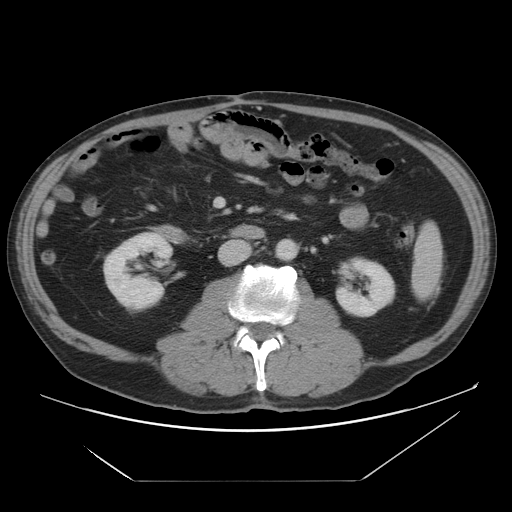
CT scan slice, 512x512

Kidney at 337, 261, 393, 315; 104, 233, 171, 307.